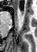

MR
{
  "anterior_hippocampus": [
    "left=20, top=11, right=23, bottom=15"
  ]
}